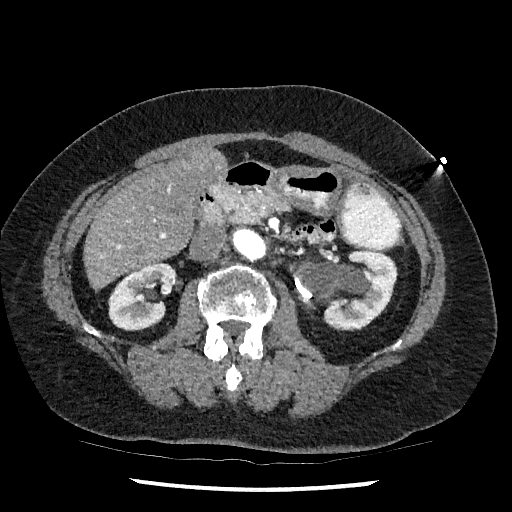 CT scan slice
Segmented structures:
- liver: 84, 149, 227, 289
- kidney: 325, 250, 396, 329; 109, 264, 175, 329